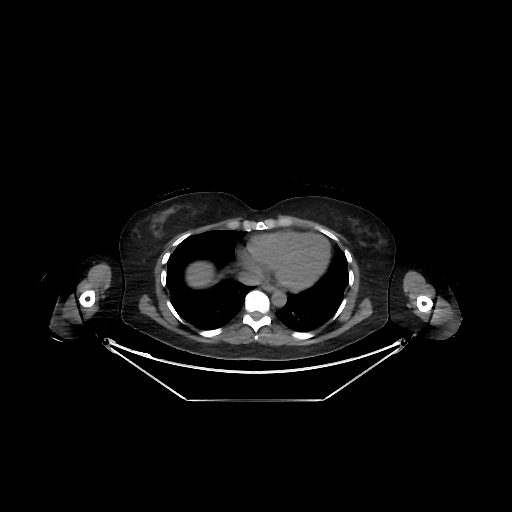
CT slice
liver:
  - bbox(187, 262, 214, 286)